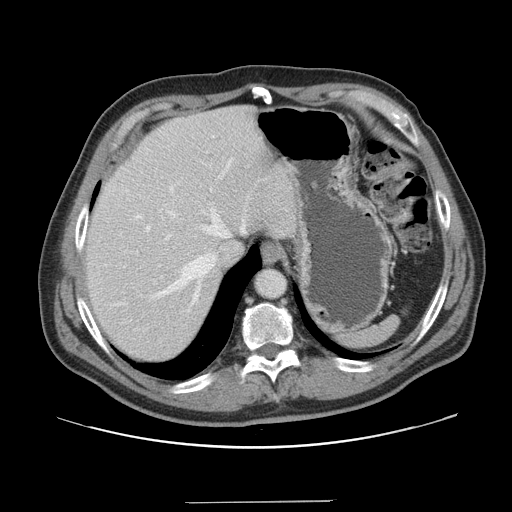 Liver, CT image

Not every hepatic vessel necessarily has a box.
Annotated regions:
- hepatic vessel: [x1=203, y1=208, x2=228, y2=237], [x1=170, y1=187, x2=172, y2=191], [x1=157, y1=254, x2=215, y2=295], [x1=136, y1=215, x2=141, y2=217], [x1=194, y1=288, x2=198, y2=300], [x1=241, y1=219, x2=244, y2=232], [x1=146, y1=226, x2=149, y2=230], [x1=168, y1=211, x2=175, y2=216]